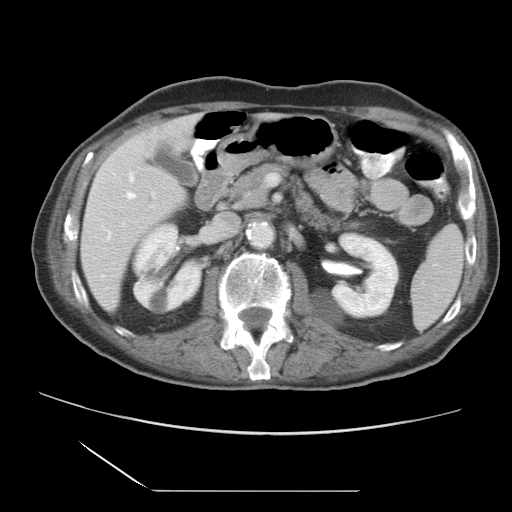 Abdomen | CT slice

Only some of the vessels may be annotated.
<segmentation>
  <hepatic_vessel>102 275 104 276, 108 231 111 239, 129 173 134 180, 127 193 135 198</hepatic_vessel>
</segmentation>